CT image | Image width 419 mm

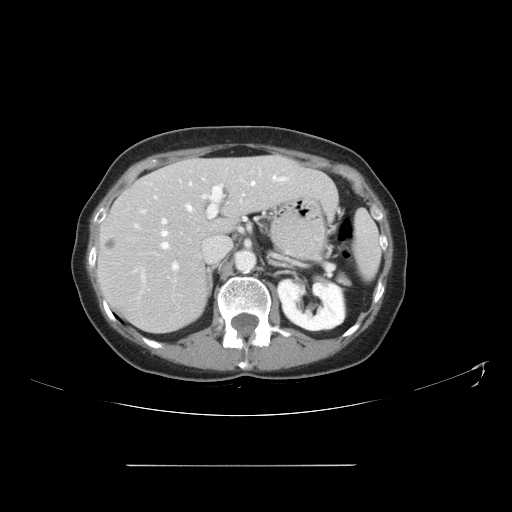
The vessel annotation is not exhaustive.
hepatic_vessel:
  - 240 199 241 201
  - 162 219 166 223
  - 172 263 177 269
  - 186 205 192 210
  - 273 175 287 180
  - 139 209 145 213
  - 134 224 138 228
  - 202 184 222 218
  - 162 231 167 235
  - 141 268 144 281
  - 154 196 156 198
  - 242 193 244 195
  - 161 242 168 248
  - 251 181 254 185
  - 189 182 191 185
liver_tumor:
  - 105 240 116 249
  - 239 169 254 177